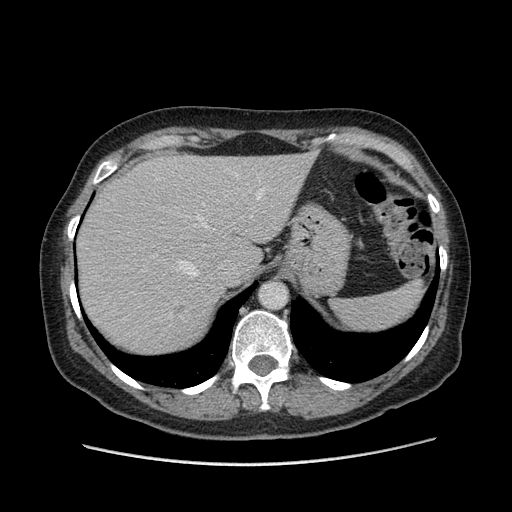

Image size 512x512; CT slice
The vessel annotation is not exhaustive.
Hepatic vessel — bbox=[258, 195, 260, 197]; bbox=[173, 260, 199, 278]; bbox=[151, 256, 153, 257]; bbox=[130, 291, 133, 293]; bbox=[252, 207, 253, 209]; bbox=[176, 212, 214, 230].